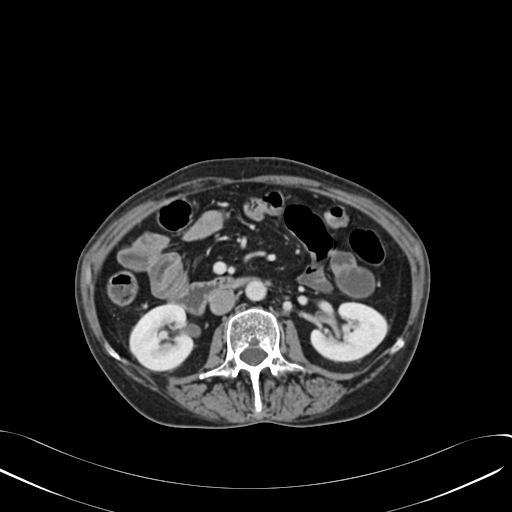 Abdomen | CT image | 512x512

Kidney: bounding box (x1=311, y1=303, x2=385, y2=360), (x1=130, y1=305, x2=192, y2=369).